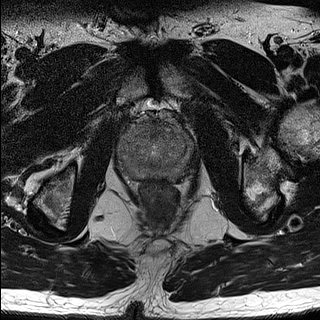
T2-weighted MR image.
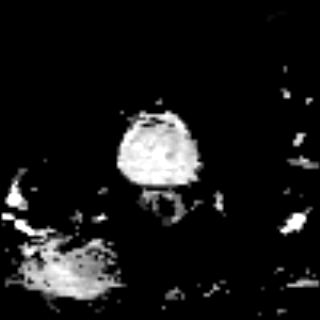
Same slice, ADC MRI.
Prostate | Image size 320x320
{"prostate_peripheral_zone": ["box(118, 115, 193, 180)"], "prostate_transition_zone": ["box(130, 114, 184, 167)"]}